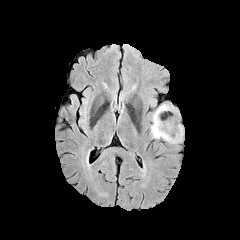
FLAIR magnetic resonance.
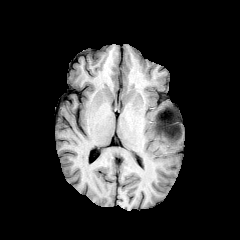
T1-weighted magnetic resonance.
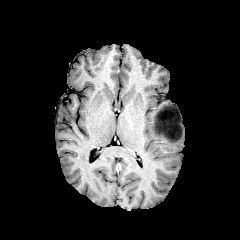
Post-contrast T1-weighted MRI of the same slice.
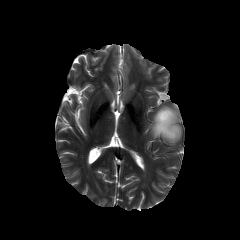
T2-weighted magnetic resonance.
Brain
Edema — (x1=150, y1=104, x2=182, y2=143).
Non-enhancing tumor core — (x1=156, y1=114, x2=180, y2=140).